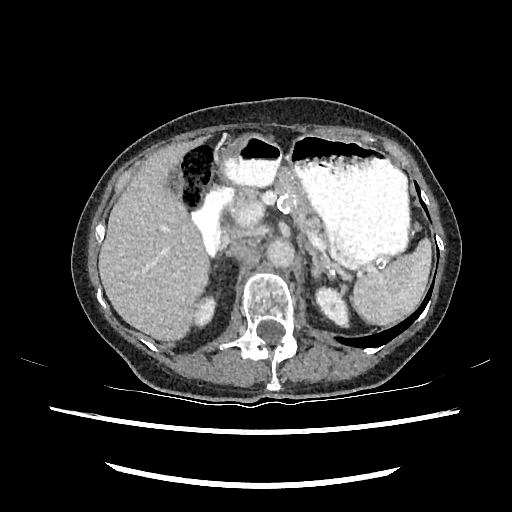 512x512. Liver. Computed tomography.
Kidney at l=197, t=301, r=213, b=323; l=317, t=289, r=346, b=324.
Liver at l=99, t=137, r=208, b=340.